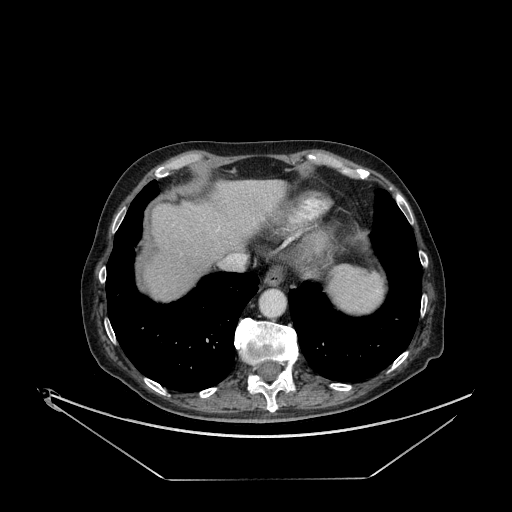
CT image; Abdomen
The liver appears at [x1=145, y1=181, x2=284, y2=299].